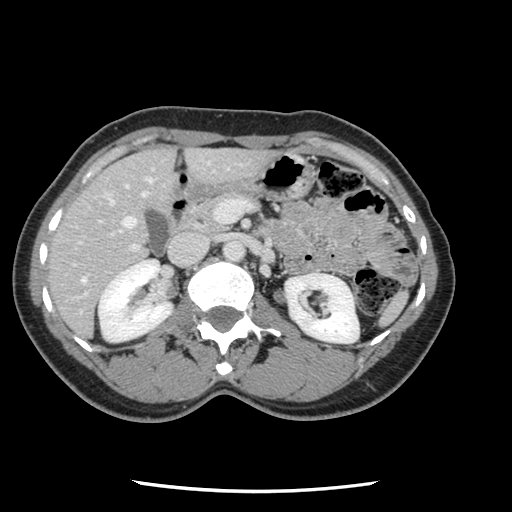
CT scan slice. Liver.

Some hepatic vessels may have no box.
hepatic_vessel:
  - <bbox>107, 196, 113, 204</bbox>
  - <bbox>122, 216, 135, 228</bbox>
  - <bbox>81, 277, 85, 281</bbox>
  - <bbox>120, 229, 121, 231</bbox>
  - <bbox>141, 191, 146, 195</bbox>
  - <bbox>146, 177, 151, 181</bbox>
  - <bbox>131, 244, 137, 249</bbox>